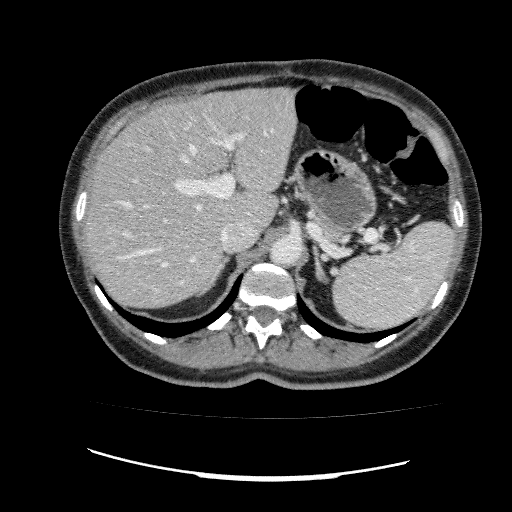

512x512, Computed tomography
Segmented structures:
* liver: left=83, top=87, right=297, bottom=308